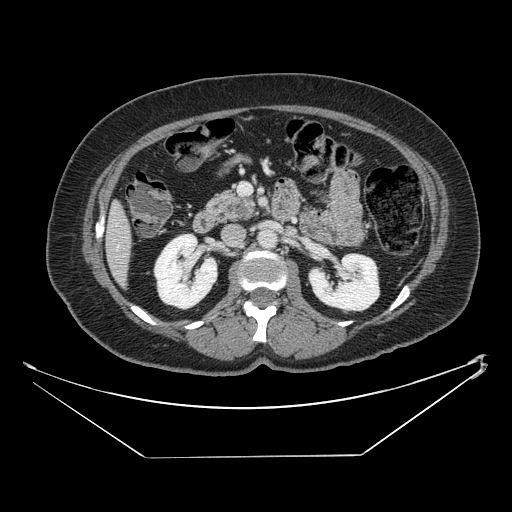 CT scan slice

The pancreas is at (left=205, top=189, right=257, bottom=224).